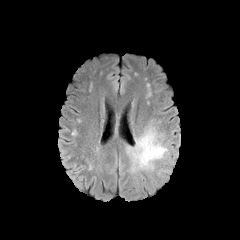
FLAIR magnetic resonance.
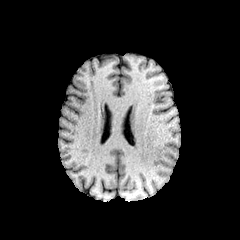
T1-weighted MR image of the same slice.
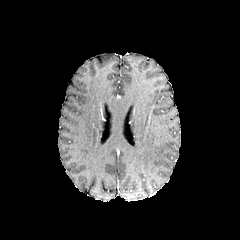
Post-contrast T1-weighted MRI.
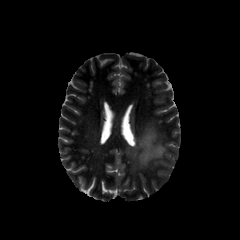
T2-weighted magnetic resonance.
240x240
edema: <bbox>126, 125, 167, 172</bbox>